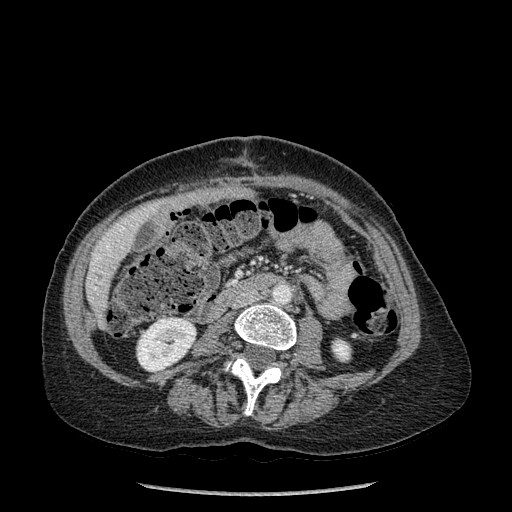
Abdomen. Image size 512x512. CT.

2 kidney regions are located at 333, 341, 348, 360; 137, 318, 195, 371. 2 bone regions are bounded by 234, 303, 296, 350; 224, 354, 282, 415. The liver is at 86, 205, 159, 329.